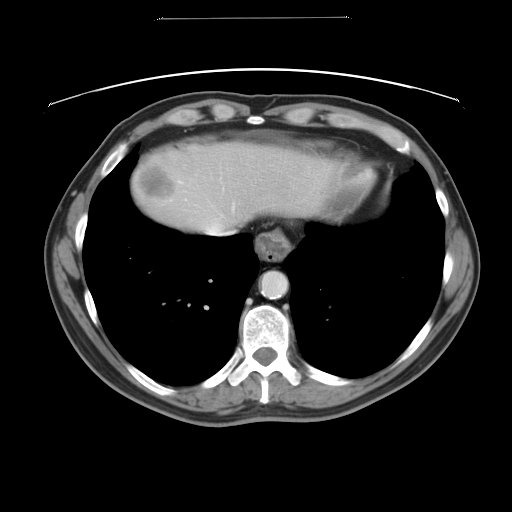 CT image, 512x512 px, Abdomen

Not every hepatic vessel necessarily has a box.
hepatic_vessel:
  - 223,188,224,189
  - 200,213,231,234
  - 220,174,222,180
liver_tumor:
  - 138,164,179,200